MRI | Heart | Slice index 60
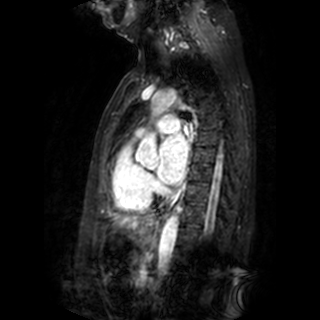 The left atrium is located at left=157, top=133, right=187, bottom=184.